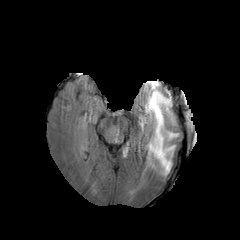
FLAIR magnetic resonance.
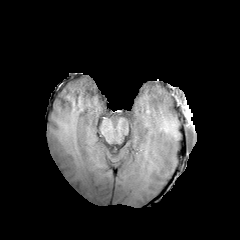
T1-weighted magnetic resonance of the same slice.
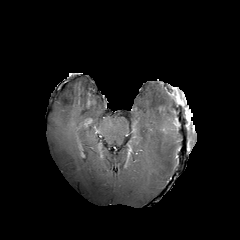
Same slice, post-contrast T1-weighted MRI.
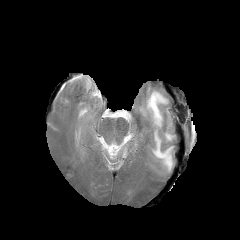
T2-weighted magnetic resonance of the same slice.
The edema is located at <box>138,82,178,176</box>.